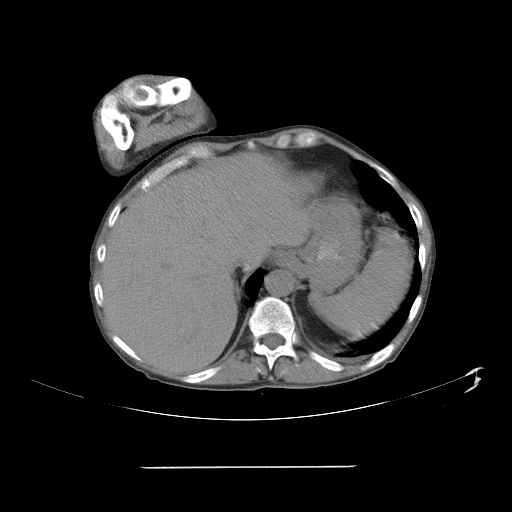
CT scan slice.

The spleen is bounded by 313, 231, 412, 332.